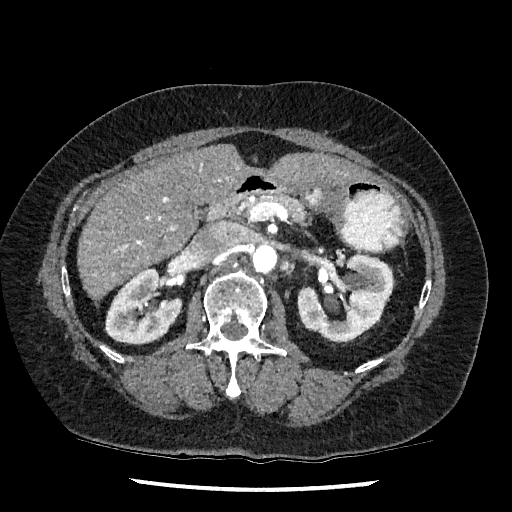 Image size 512x512. Abdomen. Computed tomography.
2 kidney regions are bounded by <bbox>106, 260, 186, 343</bbox>, <bbox>298, 255, 392, 341</bbox>. 2 liver regions appear at <bbox>78, 145, 249, 299</bbox>, <bbox>270, 155, 369, 185</bbox>.